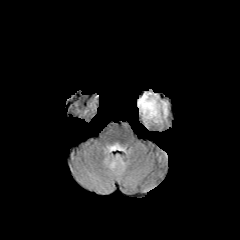
FLAIR MR image.
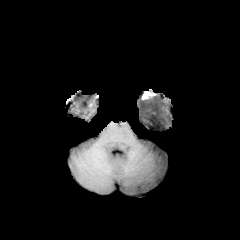
T1-weighted MR image of the same slice.
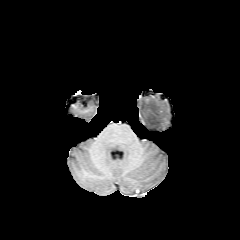
Post-contrast T1-weighted magnetic resonance.
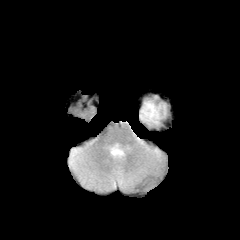
T2-weighted magnetic resonance of the same slice.
Edema = box(140, 95, 167, 125).